FLAIR MRI.
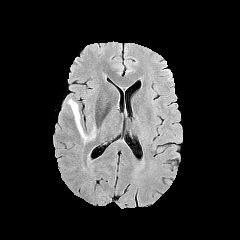
T1-weighted MR image.
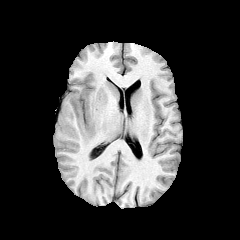
Post-contrast T1-weighted MR image.
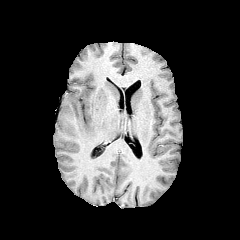
T2-weighted magnetic resonance.
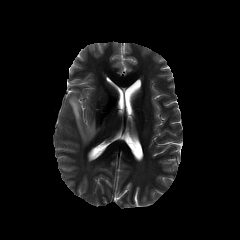
Head.
The edema is at 66, 96, 95, 143.